FLAIR magnetic resonance.
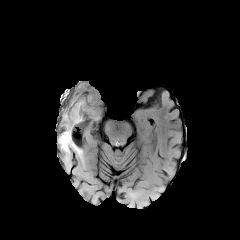
T1-weighted magnetic resonance.
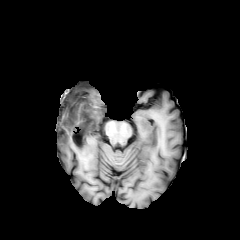
Post-contrast T1-weighted MRI.
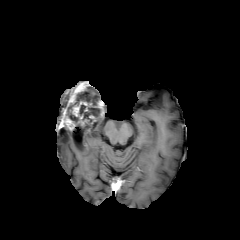
T2-weighted MR.
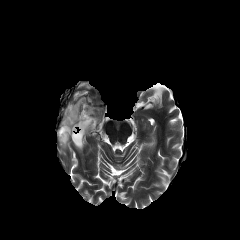
Brain
{"enhancing_tumor": ["bbox=[60, 110, 75, 129]", "bbox=[70, 101, 86, 123]"], "non-enhancing_tumor_core": ["bbox=[79, 104, 97, 125]", "bbox=[63, 88, 85, 126]"], "edema": ["bbox=[78, 86, 101, 119]", "bbox=[58, 128, 81, 154]"]}